Image size 512x512. CT scan slice. Abdomen. Slice 343 of 574.
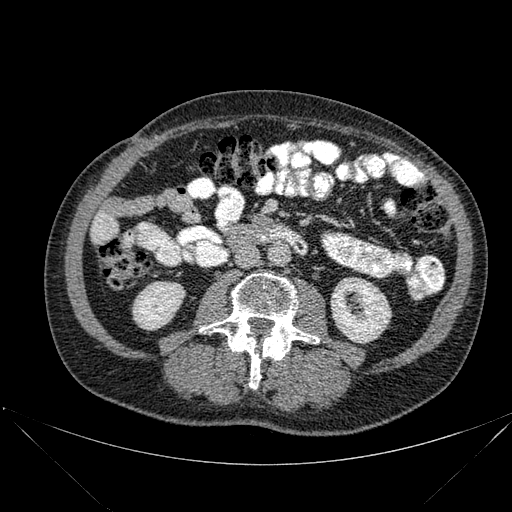 Bone — [x1=199, y1=273, x2=319, y2=388].
Kidney — [x1=331, y1=278, x2=390, y2=342], [x1=133, y1=282, x2=184, y2=329].